Computed tomography. Image size 512x512.

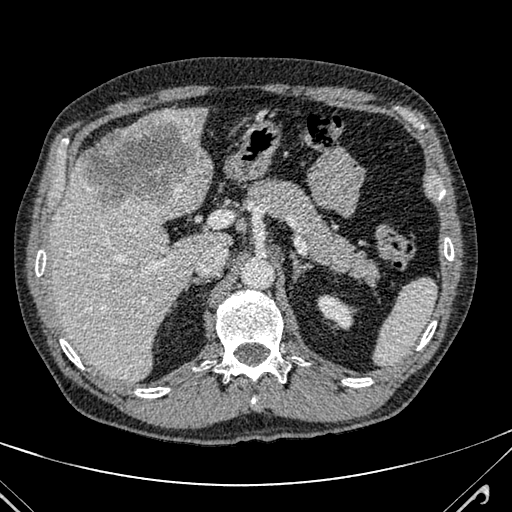 {
  "focal_liver_lesion": [
    "78,111,211,207"
  ],
  "liver": [
    "49,159,231,380",
    "159,108,205,148",
    "117,115,150,132"
  ]
}